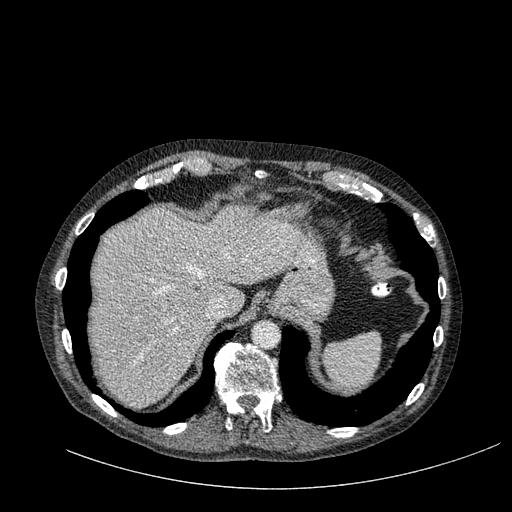 512x512 px. Computed tomography.

The liver appears at (left=93, top=206, right=297, bottom=406).